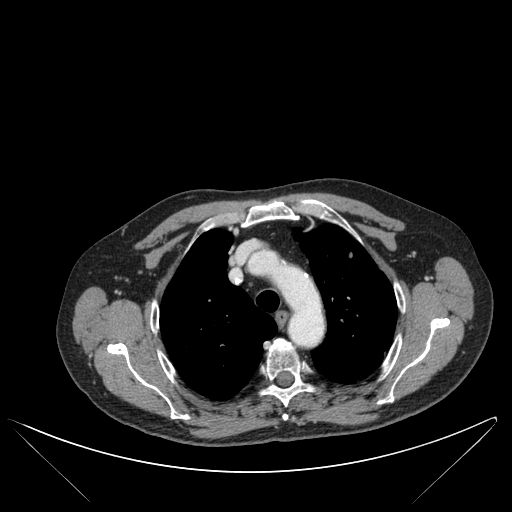

CT slice | Chest

Annotated regions:
* lung: <bbox>293, 224, 396, 383</bbox>, <bbox>160, 229, 278, 400</bbox>
* bone: <bbox>150, 301, 158, 332</bbox>, <bbox>383, 335, 401, 374</bbox>, <bbox>394, 283, 404, 310</bbox>, <bbox>107, 343, 189, 419</bbox>, <bbox>158, 351, 174, 381</bbox>, <bbox>241, 201, 298, 227</bbox>, <bbox>261, 339, 313, 405</bbox>, <bbox>378, 318, 449, 403</bbox>, <bbox>300, 199, 331, 218</bbox>